Slice 68/155, Image size 240x240
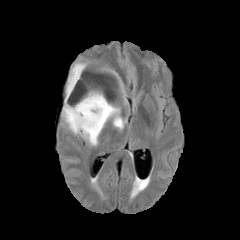
FLAIR MR.
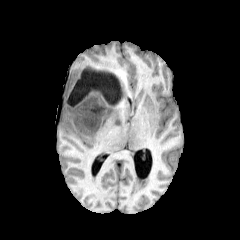
T1-weighted MR image of the same slice.
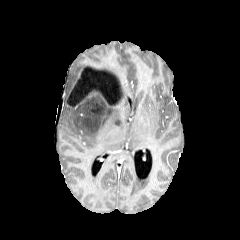
Same slice, post-contrast T1-weighted magnetic resonance.
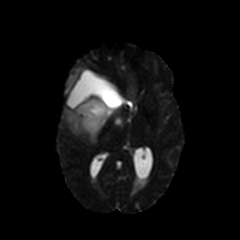
Same slice, T2-weighted magnetic resonance.
The edema is bounded by x1=60, y1=62, x2=129, y2=145. The non-enhancing tumor core lies within x1=73, y1=71, x2=120, y2=130.